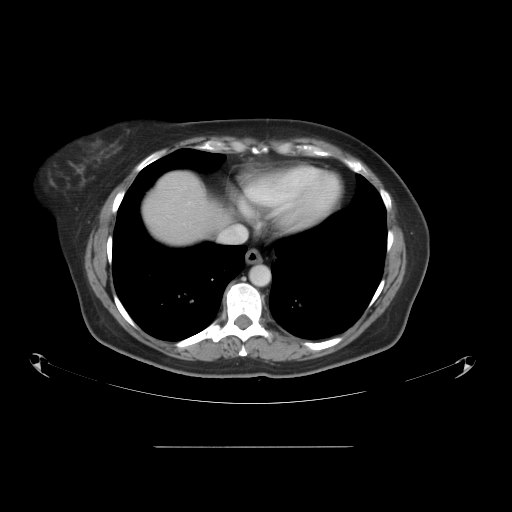

CT slice
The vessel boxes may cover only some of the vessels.
hepatic vessel: 188 202 190 203, 220 226 245 241